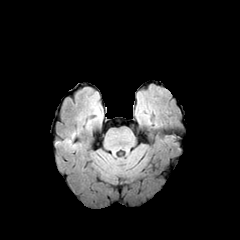
FLAIR MR image.
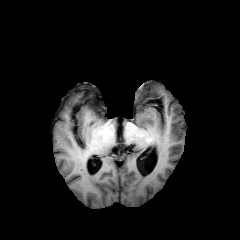
T1-weighted MR.
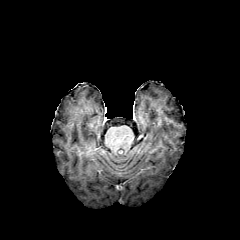
Post-contrast T1-weighted MRI.
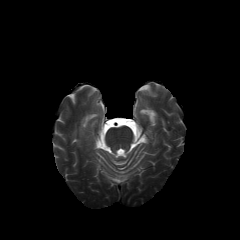
Same slice, T2-weighted MRI.
Brain
Edema — [x1=140, y1=109, x2=151, y2=124].